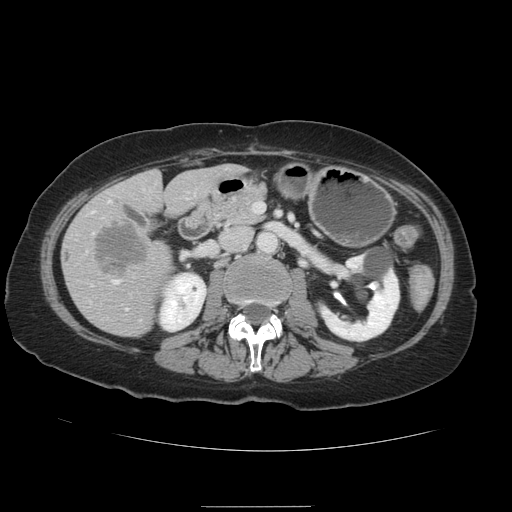

512x512. Abdomen. CT.

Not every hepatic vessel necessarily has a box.
liver tumor: [x1=96, y1=223, x2=147, y2=272] | hepatic vessel: [x1=108, y1=200, x2=109, y2=202], [x1=112, y1=280, x2=117, y2=284]